Slice 71 of 155; Brain
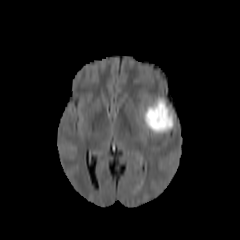
FLAIR MR image.
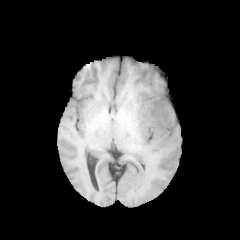
T1-weighted MR image.
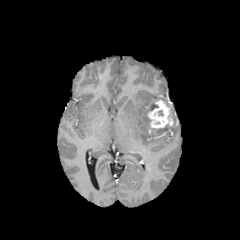
Same slice, post-contrast T1-weighted MR.
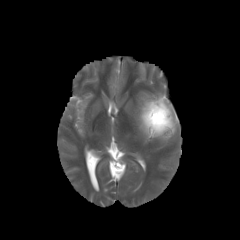
T2-weighted MRI of the same slice.
Annotated regions:
* edema: left=135, top=95, right=175, bottom=143
* enhancing tumor: left=147, top=99, right=177, bottom=129
* non-enhancing tumor core: left=147, top=127, right=171, bottom=132